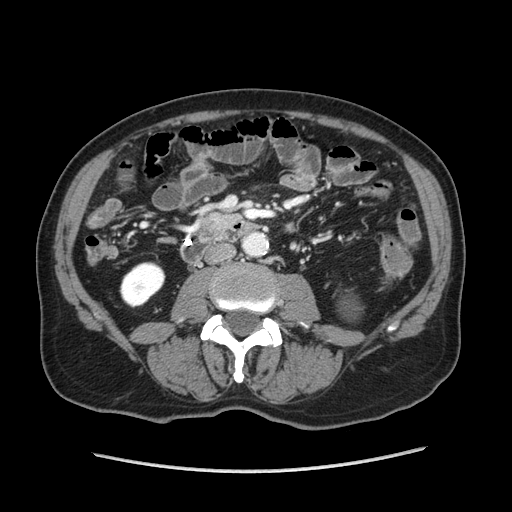

Abdomen; CT
The pancreas is bounded by <bbox>203, 213, 238, 230</bbox>.